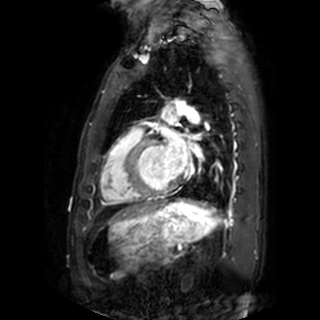

MR. 320x320 px.
<segmentation>
  <left_atrium>region(164, 130, 187, 172)</left_atrium>
</segmentation>